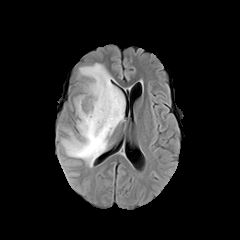
FLAIR MR image.
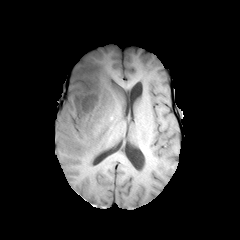
T1-weighted MR of the same slice.
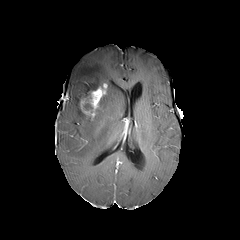
Same slice, post-contrast T1-weighted magnetic resonance.
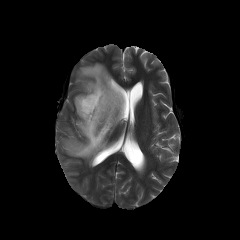
T2-weighted MR image.
240x240.
<segmentation>
  <non-enhancing_tumor_core>region(82, 87, 107, 120); region(82, 82, 105, 99); region(82, 102, 91, 109)</non-enhancing_tumor_core>
  <edema>region(61, 63, 125, 166)</edema>
  <enhancing_tumor>region(80, 83, 107, 116)</enhancing_tumor>
</segmentation>